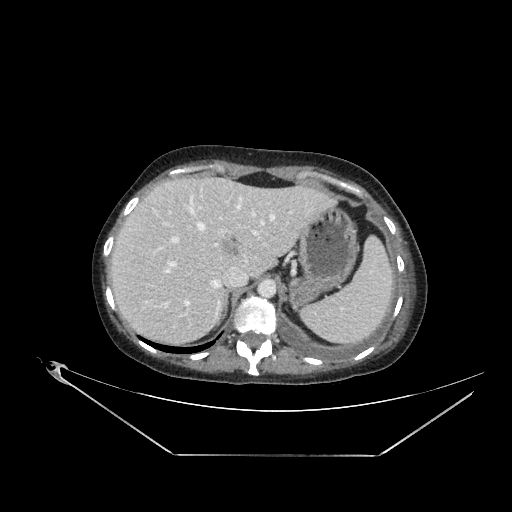 CT image | 512x512

Segmented structures:
- liver lesion: 215, 235, 242, 258
- liver: 114, 179, 331, 339